Slice index 50. Brain.
FLAIR MR image.
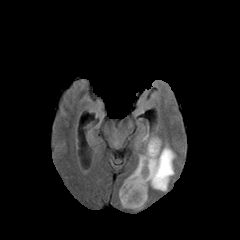
T1-weighted MR image.
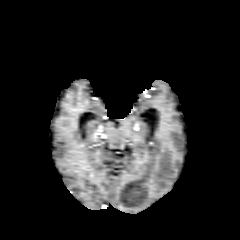
Post-contrast T1-weighted MR image.
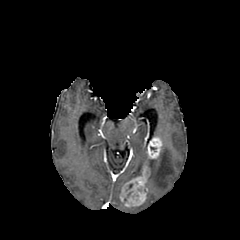
T2-weighted MR.
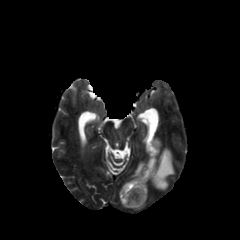
The non-enhancing tumor core is located at x1=144, y1=155, x2=159, y2=174. 2 edema regions are located at x1=148, y1=146, x2=174, y2=191; x1=127, y1=156, x2=145, y2=179. 2 enhancing tumor regions appear at x1=119, y1=164, x2=150, y2=208; x1=147, y1=138, x2=161, y2=159.